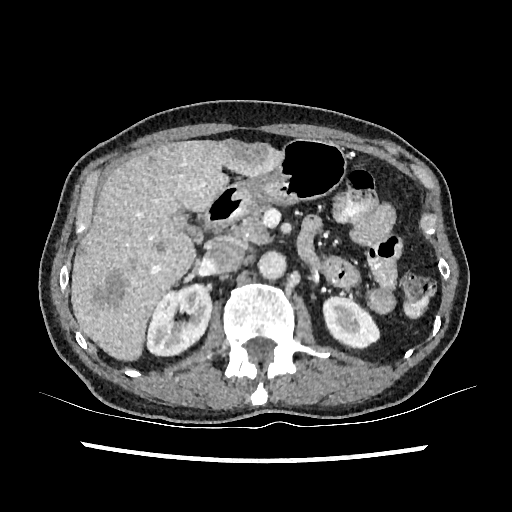 CT

{"liver": [{"x1": 71, "y1": 141, "x2": 281, "y2": 359}], "kidney": [{"x1": 323, "y1": 297, "x2": 378, "y2": 347}, {"x1": 147, "y1": 284, "x2": 211, "y2": 357}], "liver_lesion": [{"x1": 154, "y1": 241, "x2": 165, "y2": 252}, {"x1": 220, "y1": 139, "x2": 269, "y2": 165}, {"x1": 93, "y1": 269, "x2": 125, "y2": 309}]}